CT slice | Abdomen

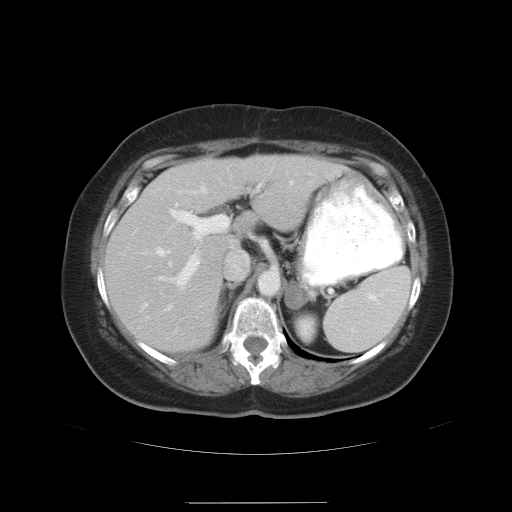 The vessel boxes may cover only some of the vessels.
12 hepatic vessel regions are located at 142 251 148 253, 168 260 171 265, 177 190 182 193, 133 231 135 233, 227 251 247 276, 169 208 228 242, 153 245 170 256, 184 185 206 194, 140 302 147 311, 164 304 172 310, 176 203 177 206, 157 249 200 290.